Head; Field of view 240x240 mm
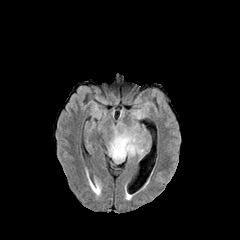
FLAIR MRI.
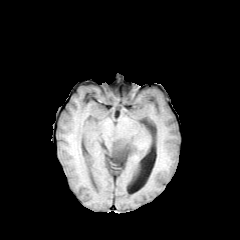
T1-weighted magnetic resonance.
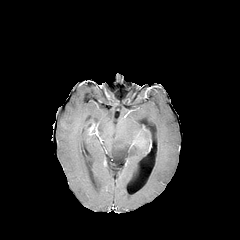
Same slice, post-contrast T1-weighted magnetic resonance.
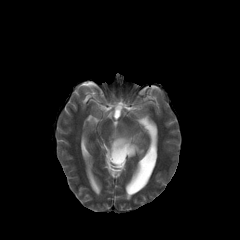
Same slice, T2-weighted MRI.
Edema = left=106, top=120, right=150, bottom=164.